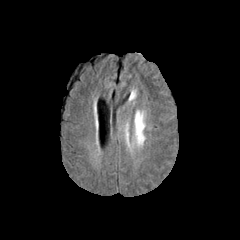
FLAIR MRI.
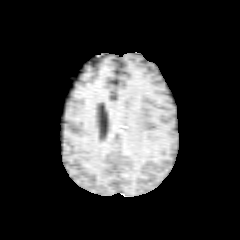
T1-weighted MR.
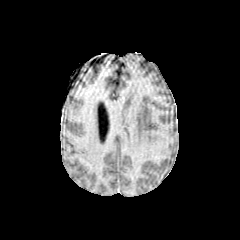
Post-contrast T1-weighted MR image.
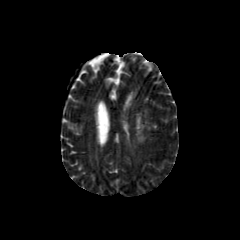
T2-weighted MR image.
240x240, Head
{"edema": ["(x1=135, y1=111, x2=144, y2=144)"]}